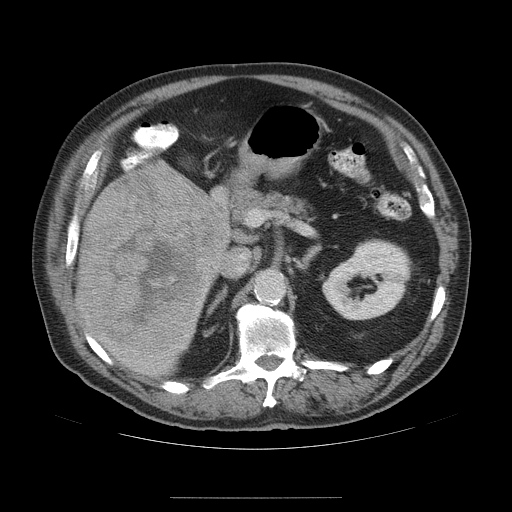

Computed tomography
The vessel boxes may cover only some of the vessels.
Liver tumor: bbox=[76, 161, 229, 359].